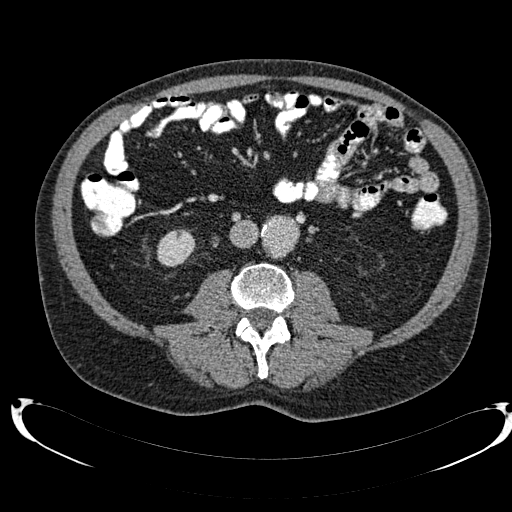

CT scan slice
Kidney: bounding box x1=157, y1=238, x2=194, y2=266.